FLAIR magnetic resonance.
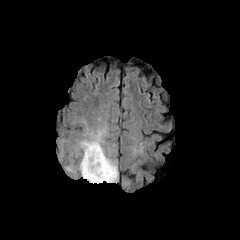
T1-weighted MR.
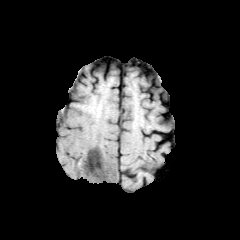
Post-contrast T1-weighted MRI.
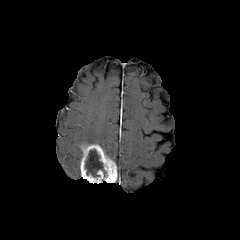
T2-weighted magnetic resonance.
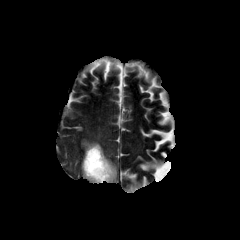
240x240.
edema:
  - x1=64, y1=115, x2=118, y2=182
non-enhancing_tumor_core:
  - x1=85, y1=149, x2=106, y2=177
enhancing_tumor:
  - x1=80, y1=144, x2=117, y2=183